Field of view 240x240 mm
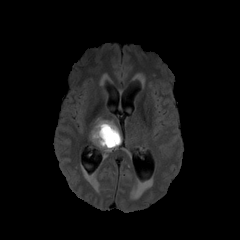
FLAIR magnetic resonance.
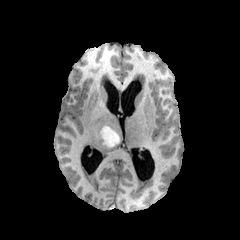
Same slice, T1-weighted MRI.
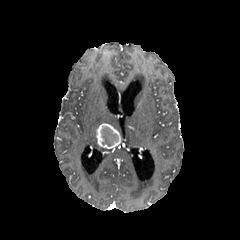
Post-contrast T1-weighted MR.
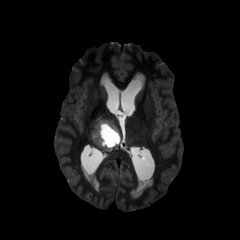
T2-weighted MRI.
The edema is located at 89:117:118:146. The enhancing tumor is located at 95:123:120:149. The non-enhancing tumor core is bounded by 101:125:118:146.